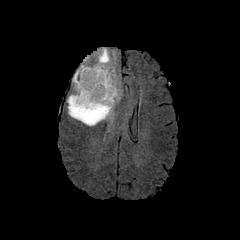
FLAIR MRI.
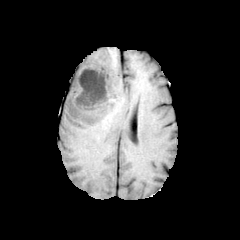
T1-weighted magnetic resonance of the same slice.
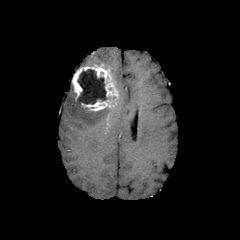
Post-contrast T1-weighted MR.
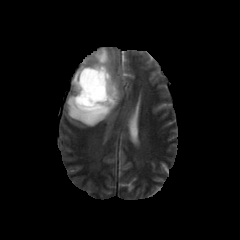
T2-weighted MR.
The enhancing tumor is bounded by 72:55:119:110. The non-enhancing tumor core is located at 75:69:106:105. 2 edema regions appear at 66:91:112:126, 93:48:120:106.